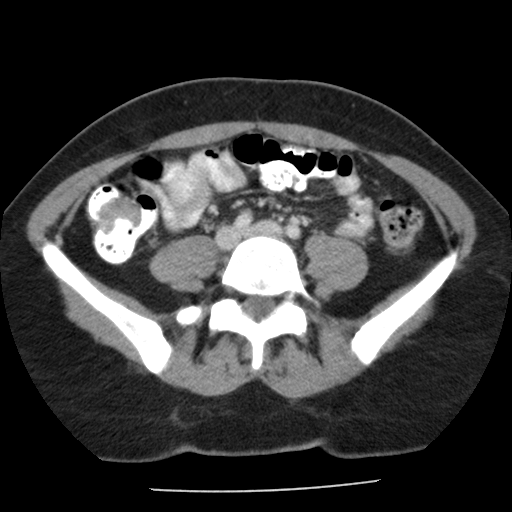
CT
Colon tumor at 100:199:140:231.